Computed tomography

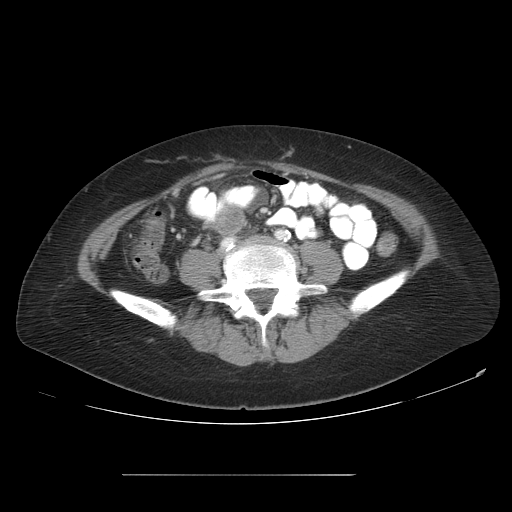

- colon tumor: box(215, 206, 244, 234)